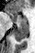

MR image; Medial temporal lobe

posterior hippocampus: box(13, 24, 28, 41) | anterior hippocampus: box(6, 11, 26, 23)